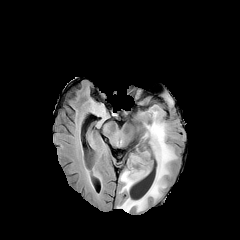
FLAIR MR.
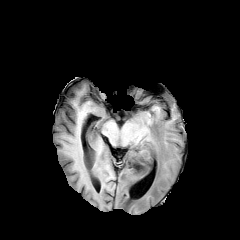
T1-weighted MRI.
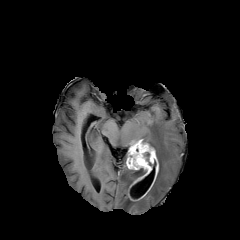
Post-contrast T1-weighted MR image of the same slice.
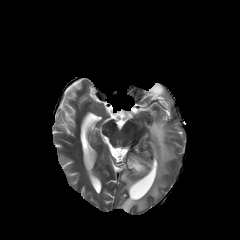
T2-weighted MRI.
Head; 240x240 px
Segmented structures:
* non-enhancing tumor core: (x1=127, y1=140, x2=153, y2=162), (x1=149, y1=160, x2=156, y2=178), (x1=128, y1=168, x2=145, y2=177)
* enhancing tumor: (x1=150, y1=148, x2=158, y2=175), (x1=127, y1=156, x2=151, y2=175)
* edema: (x1=119, y1=109, x2=176, y2=212)